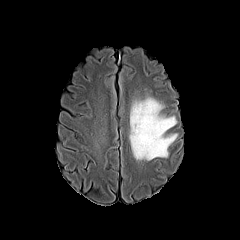
FLAIR MRI.
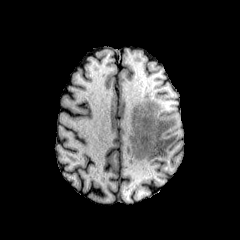
T1-weighted MR of the same slice.
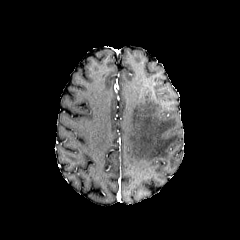
Same slice, post-contrast T1-weighted magnetic resonance.
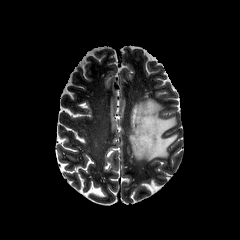
T2-weighted MR.
Brain
Findings:
* edema: left=129, top=98, right=176, bottom=160